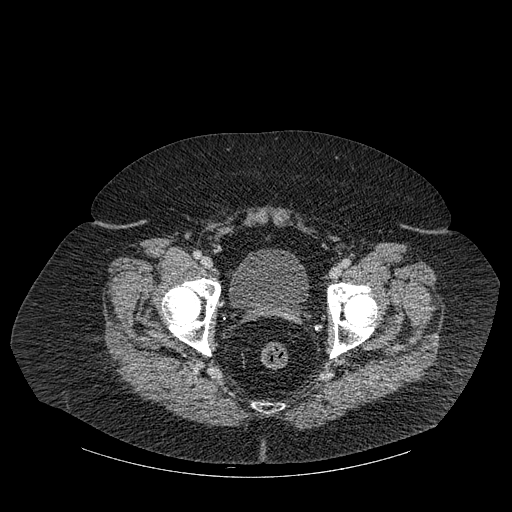 CT slice | Pelvis

urinary_bladder:
  - <box>230,248,309,321</box>
bone:
  - <box>162,278,220,355</box>
  - <box>327,283,377,358</box>
  - <box>252,403,270,411</box>